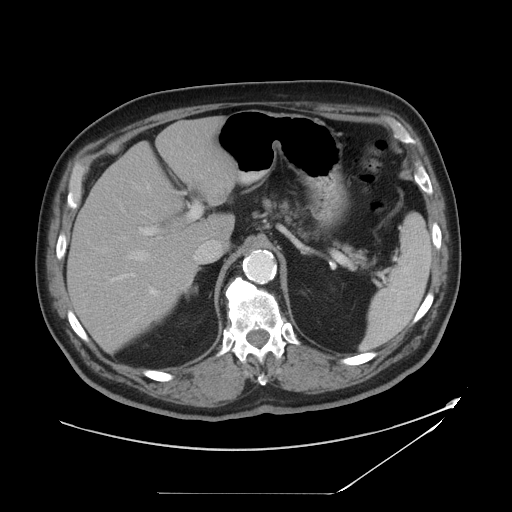

Computed tomography. Abdomen. Image size 512x512.
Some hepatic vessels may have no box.
Findings:
- hepatic vessel: box=[176, 284, 177, 285]; box=[103, 247, 106, 252]; box=[128, 250, 149, 260]; box=[109, 273, 134, 282]; box=[149, 287, 160, 296]; box=[139, 227, 152, 235]; box=[121, 237, 125, 239]; box=[145, 240, 151, 243]; box=[156, 238, 160, 238]; box=[121, 204, 124, 211]; box=[169, 288, 173, 289]
- liver tumor: box=[210, 182, 228, 200]